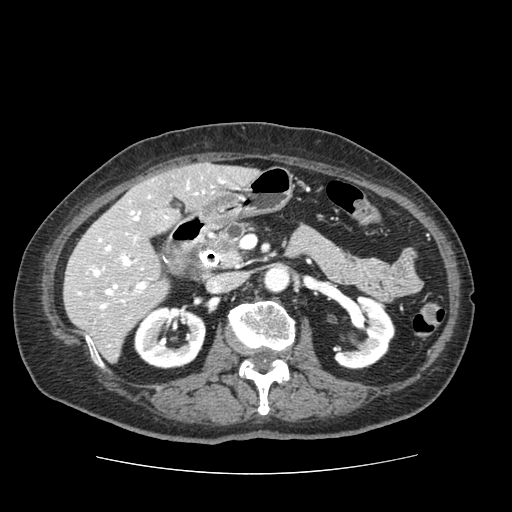 CT, Image size 512x512
The pancreas is located at x1=211 y1=224 x2=250 y2=267. The pancreatic tumor is at x1=214 y1=238 x2=232 y2=253.